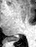

MRI slice | 36x47
The posterior hippocampus is located at x1=11 y1=37 x2=18 y2=41.